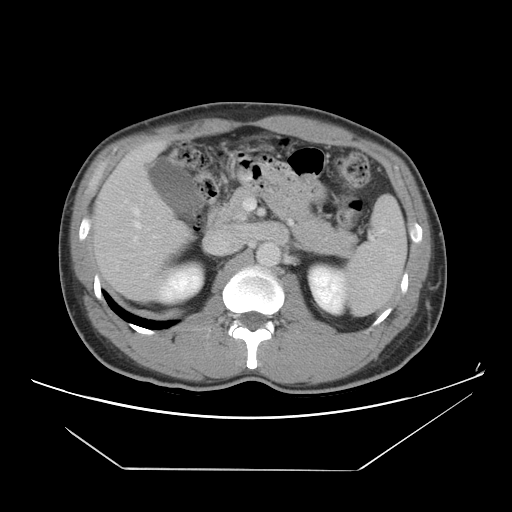
CT. Abdomen.

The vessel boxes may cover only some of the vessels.
{"hepatic_vessel": ["145,273,147,275", "134,236,137,240", "125,200,127,201", "134,222,140,228", "132,207,139,215"]}